FLAIR MR.
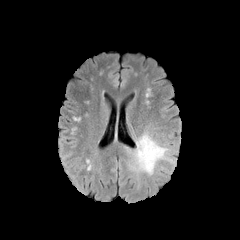
T1-weighted MR image.
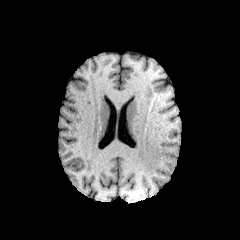
Post-contrast T1-weighted MR image.
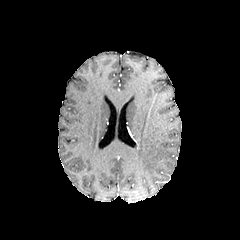
T2-weighted MRI.
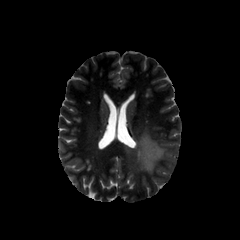
Brain
edema:
  - 130 132 167 174